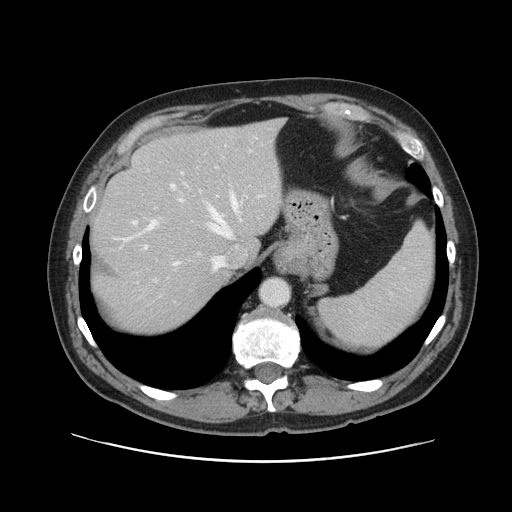
Abdomen. CT scan slice.
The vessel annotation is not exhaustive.
13 hepatic vessel regions are located at [x1=175, y1=262, x2=178, y2=264], [x1=259, y1=195, x2=261, y2=196], [x1=212, y1=256, x2=224, y2=269], [x1=133, y1=221, x2=136, y2=223], [x1=144, y1=245, x2=147, y2=248], [x1=239, y1=218, x2=240, y2=220], [x1=231, y1=194, x2=236, y2=210], [x1=208, y1=206, x2=231, y2=236], [x1=118, y1=238, x2=129, y2=240], [x1=180, y1=198, x2=183, y2=201], [x1=216, y1=195, x2=217, y2=196], [x1=171, y1=184, x2=174, y2=188], [x1=149, y1=220, x2=156, y2=228].